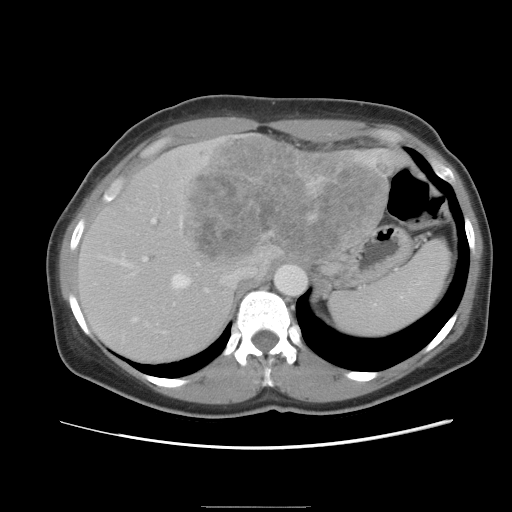 CT | Image size 512x512
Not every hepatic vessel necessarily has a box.
Segmented structures:
* liver tumor: 178:137:387:267
* hepatic vessel: 133:317:137:319, 105:255:125:263, 151:219:154:222, 204:288:207:289, 161:330:163:331, 99:255:101:256, 143:257:146:259, 219:252:262:287, 130:272:133:274, 171:274:188:288